Abdomen | 512x512 | CT image
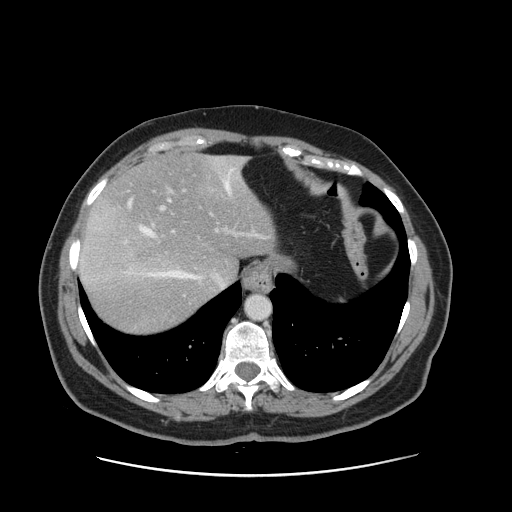
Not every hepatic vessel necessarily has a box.
* hepatic vessel: 160:206:164:209, 127:272:130:272, 224:169:233:192, 191:275:196:278, 216:229:217:231, 169:199:171:200, 248:230:262:237, 150:271:187:276